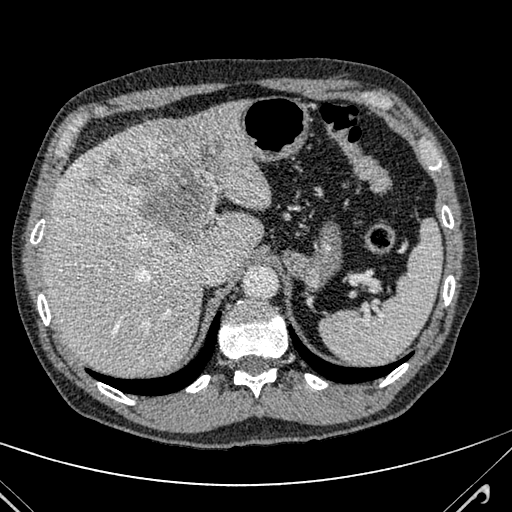

Abdomen | Image size 512x512 | CT image
Findings:
- hepatic lesion: [x1=88, y1=180, x2=99, y2=189], [x1=129, y1=146, x2=222, y2=242], [x1=104, y1=154, x2=125, y2=175]
- liver: [x1=45, y1=100, x2=269, y2=374]